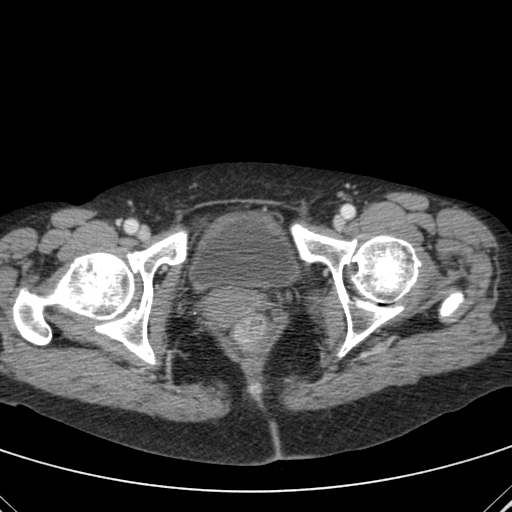
CT, Image size 512x512
The urinary bladder is bounded by x1=187, y1=210, x2=302, y2=291.